Abdomen, Field of view 487x487 mm, Computed tomography, Image size 512x512 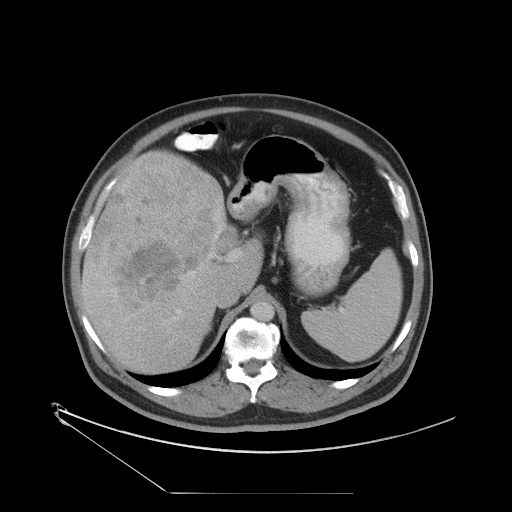

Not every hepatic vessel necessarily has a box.
Liver tumor: bounding box x1=91 y1=153 x2=236 y2=312.
Hepatic vessel: bounding box x1=181 y1=290 x2=186 y2=300, x1=110 y1=289 x2=111 y2=292, x1=123 y1=312 x2=138 y2=323, x1=191 y1=273 x2=195 y2=277, x1=226 y1=249 x2=242 y2=261, x1=209 y1=255 x2=214 y2=257, x1=188 y1=307 x2=190 y2=308, x1=216 y1=206 x2=223 y2=229, x1=201 y1=262 x2=209 y2=268, x1=216 y1=197 x2=221 y2=202, x1=161 y1=308 x2=183 y2=324, x1=153 y1=305 x2=158 y2=309, x1=140 y1=310 x2=143 y2=311, x1=101 y1=289 x2=105 y2=292.